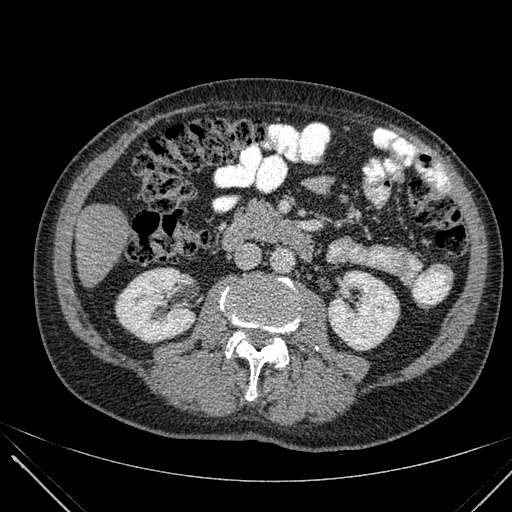 CT image; Image size 512x512; Abdomen
Liver at [76, 203, 135, 286].
Kidney at [329, 271, 398, 349], [116, 268, 194, 341].